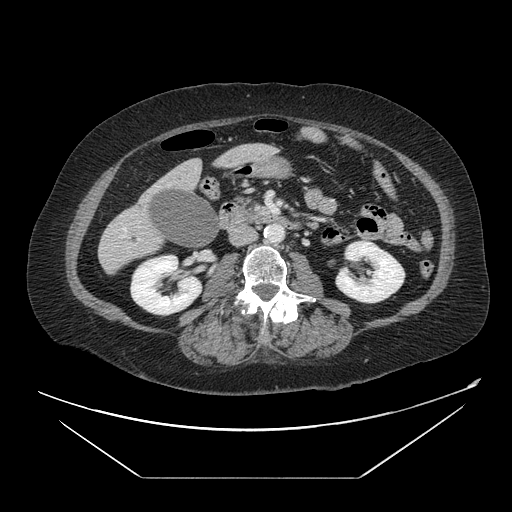
CT image; Abdomen
Segmented structures:
* pancreas: 251,205,269,217